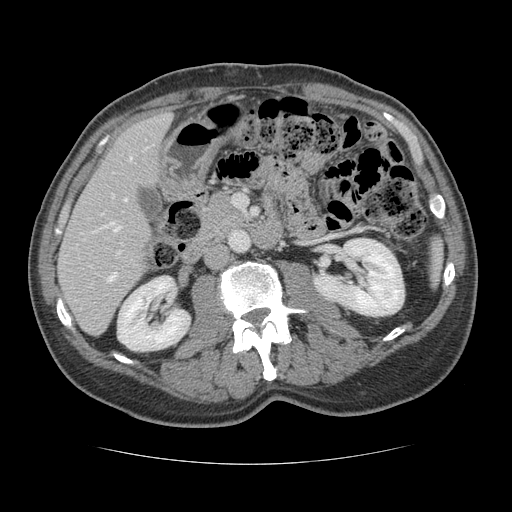 CT
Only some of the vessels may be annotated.
<segmentation>
  <hepatic_vessel>124 198 126 200, 106 221 119 230, 145 147 147 148, 118 251 120 253, 107 272 117 281, 129 156 131 160</hepatic_vessel>
</segmentation>